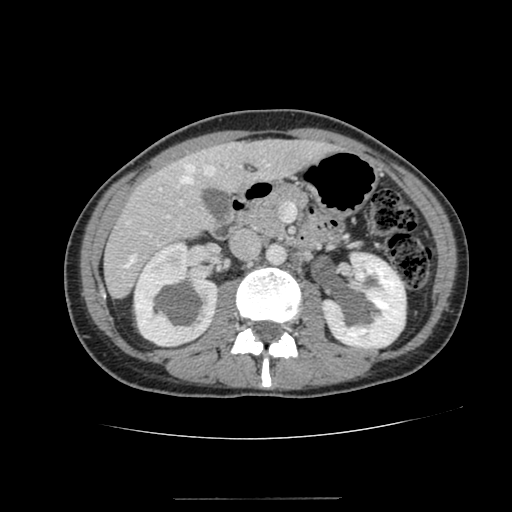

CT scan slice. Abdomen. 512x512. Kidney = rect(323, 253, 405, 347); rect(135, 243, 216, 345).
Liver = rect(104, 138, 333, 297).